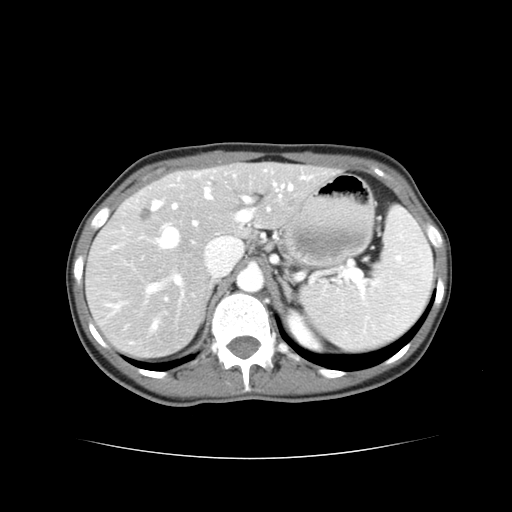

CT slice

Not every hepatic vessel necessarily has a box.
The liver tumor lies within bbox=[141, 209, 150, 220]. 11 hepatic vessel regions are bounded by bbox=[238, 211, 250, 221]; bbox=[289, 186, 292, 189]; bbox=[149, 285, 158, 291]; bbox=[194, 222, 196, 224]; bbox=[175, 276, 181, 283]; bbox=[244, 197, 248, 201]; bbox=[303, 177, 305, 179]; bbox=[173, 204, 176, 208]; bbox=[159, 228, 177, 247]; bbox=[153, 201, 160, 209]; bbox=[205, 189, 210, 198].